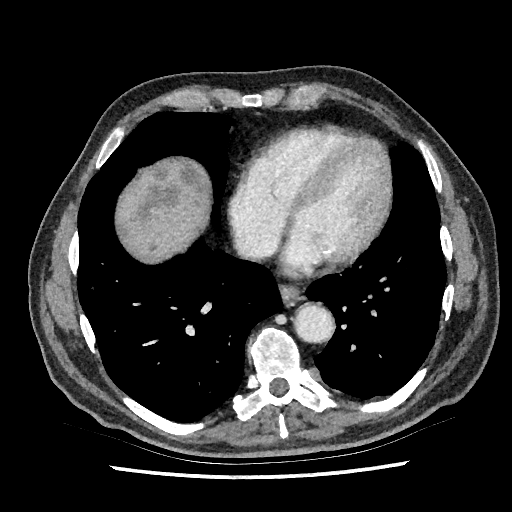

CT; 512x512; Liver

The liver is located at {"x1": 117, "y1": 160, "x2": 206, "y2": 260}. 4 liver lesion regions are located at {"x1": 181, "y1": 162, "x2": 204, "y2": 188}, {"x1": 132, "y1": 184, "x2": 180, "y2": 226}, {"x1": 148, "y1": 243, "x2": 157, "y2": 250}, {"x1": 152, "y1": 164, "x2": 169, "y2": 179}.